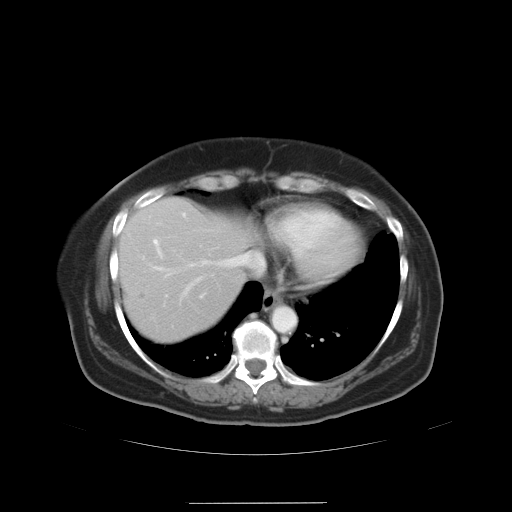

Computed tomography, Image size 512x512
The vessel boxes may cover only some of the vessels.
6 hepatic vessel regions are located at <box>152,237,163,258</box>, <box>200,294,203,297</box>, <box>184,253,262,270</box>, <box>180,276,203,300</box>, <box>148,263,179,277</box>, <box>181,213,185,218</box>.